Image width 240 mm. Slice index 56.
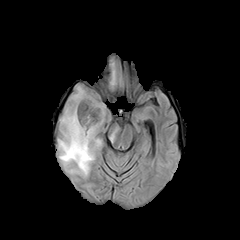
FLAIR MR image.
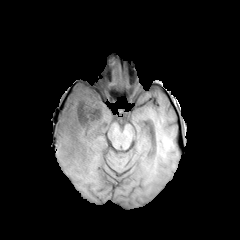
T1-weighted MR image.
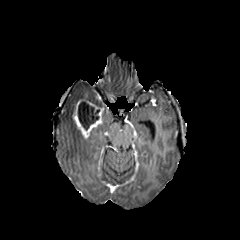
Same slice, post-contrast T1-weighted MR image.
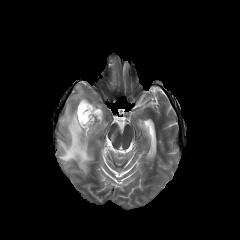
T2-weighted MR.
The non-enhancing tumor core is located at x1=77 y1=98 x2=101 y2=129. The edema is located at x1=58 y1=87 x2=108 y2=175. The enhancing tumor is located at x1=73 y1=104 x2=101 y2=138.